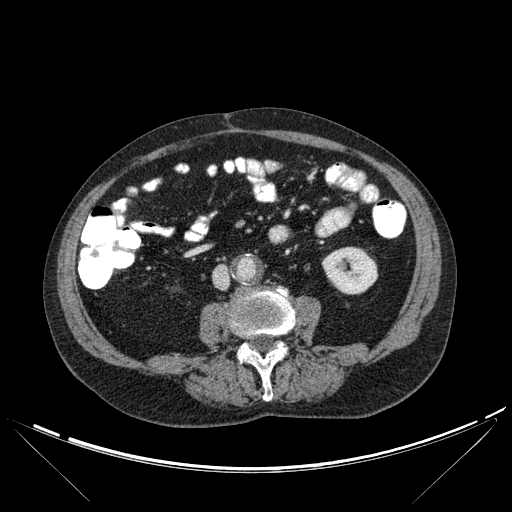 Abdomen. Computed tomography. Image size 512x512. Kidney: bounding box [322, 247, 377, 293].
Bone: bounding box [238, 342, 286, 400], [231, 288, 294, 336].